512x512; Abdomen; Slice 68 of 135; Computed tomography

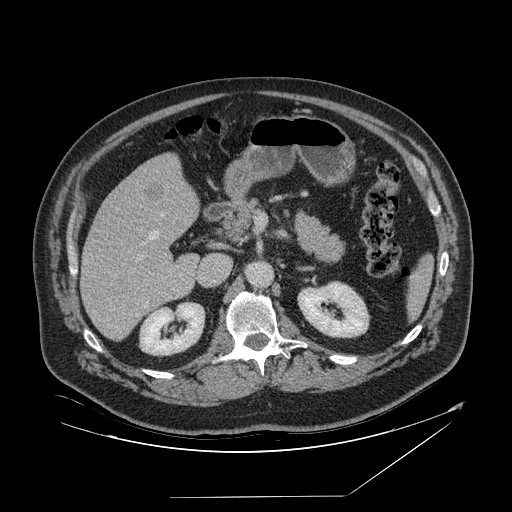 spleen:
  - {"x1": 406, "y1": 255, "x2": 432, "y2": 320}